FLAIR MR.
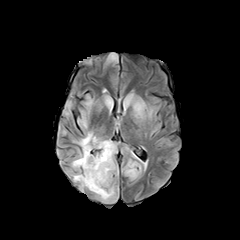
T1-weighted MR image.
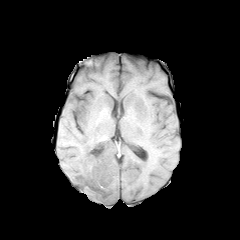
Post-contrast T1-weighted MR image.
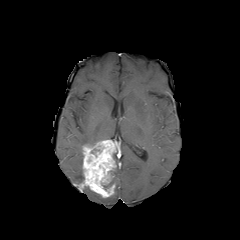
T2-weighted MR image.
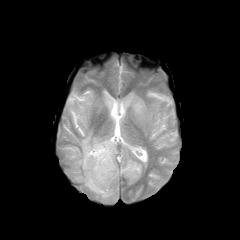
Image size 240x240 | Head
{"enhancing_tumor": ["82 140 115 197"], "non-enhancing_tumor_core": ["77 169 84 189"], "edema": ["90 191 117 203", "75 130 103 148", "67 147 82 185", "83 94 93 110", "77 110 87 128", "104 98 111 106", "123 94 146 120"]}